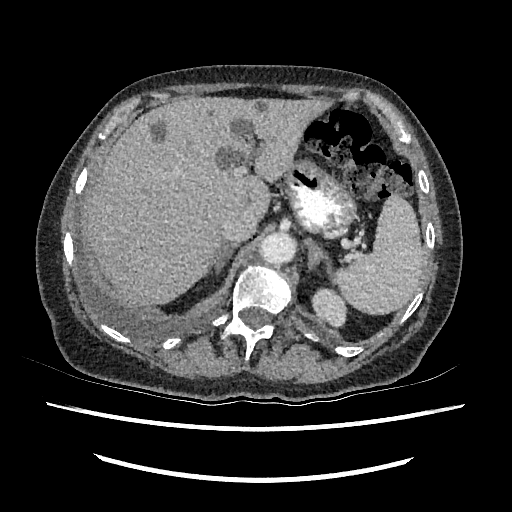 Abdomen. Computed tomography. 512x512 px.

- liver: (left=90, top=98, right=329, bottom=302)
- hepatic lesion: (left=231, top=119, right=251, bottom=140), (left=153, top=122, right=164, bottom=142), (left=215, top=146, right=251, bottom=170), (left=254, top=101, right=264, bottom=111)
- kidney: (left=312, top=289, right=345, bottom=326)